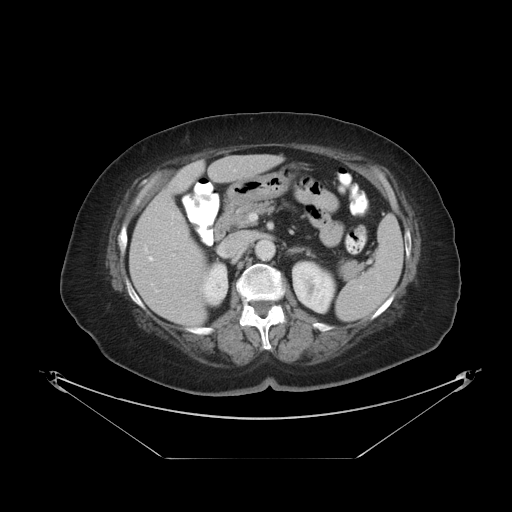

Liver | CT image
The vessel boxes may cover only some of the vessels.
{"hepatic_vessel": ["region(148, 255, 153, 260)"]}